Slice 214 of 314; CT image
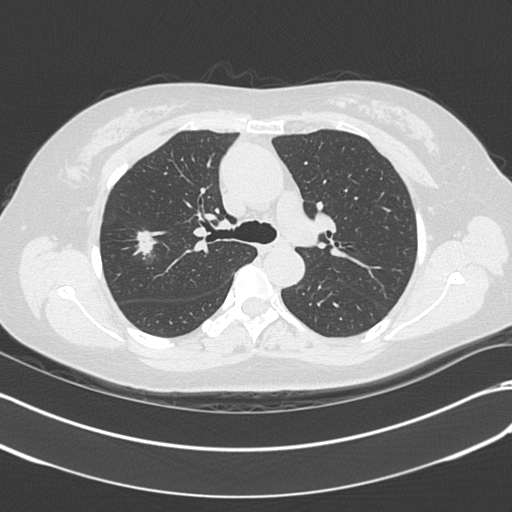

The lung tumor is bounded by 134, 227, 157, 263.